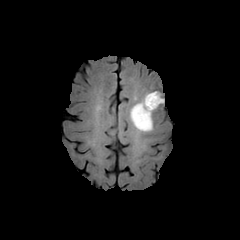
FLAIR MR.
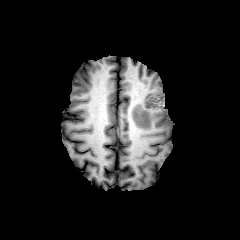
T1-weighted MR image.
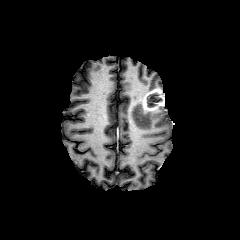
Post-contrast T1-weighted MR.
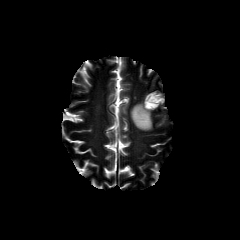
T2-weighted MR.
240x240
edema: rect(130, 94, 155, 132) | non-enhancing tumor core: rect(147, 92, 161, 107) | enhancing tumor: rect(142, 89, 164, 115)